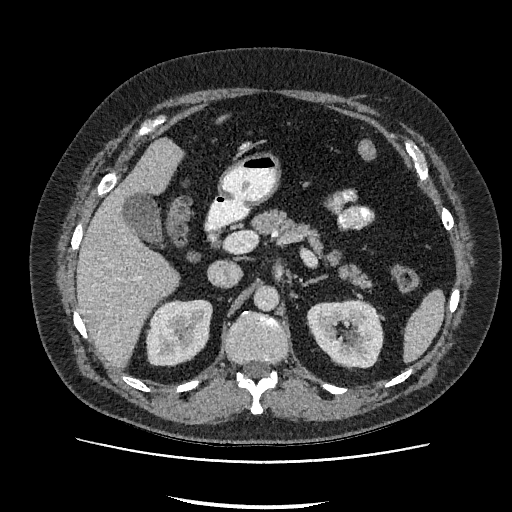
CT scan slice, Abdomen
Liver at left=77, top=138, right=182, bottom=369.
Kidney at left=147, top=300, right=211, bottom=364; left=308, top=301, right=382, bottom=366.